Abdomen; 512x512; CT scan slice

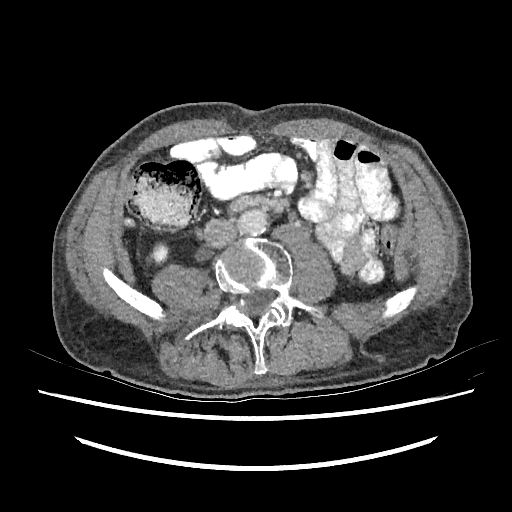
Annotated regions:
* kidney: left=154, top=247, right=166, bottom=260